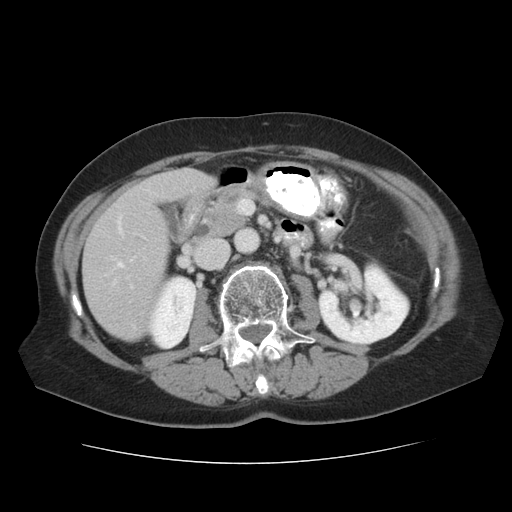

512x512. CT slice.
Liver at (83,167,216,341).
Kidney at (319,264,407,343), (149,278,195,347).
Bone at (200,260,312,394), (241,246,251,252), (73,296,82,316).